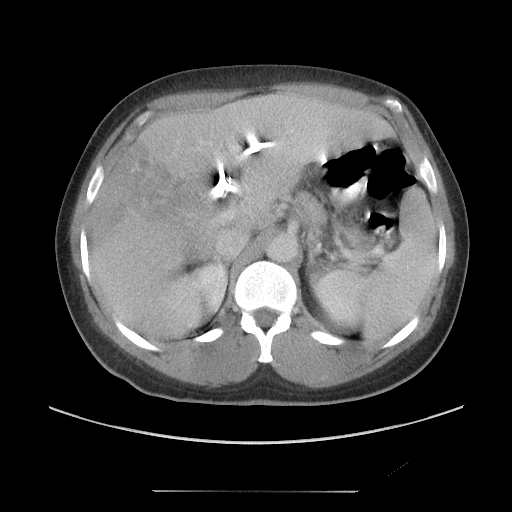
Abdomen, Computed tomography

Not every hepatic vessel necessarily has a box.
hepatic vessel: (228, 142, 238, 156) | liver tumor: (89, 146, 205, 244)